FLAIR MR.
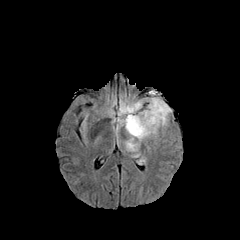
T1-weighted MRI.
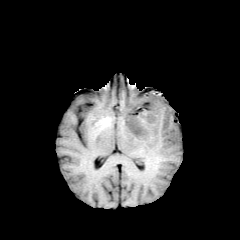
Post-contrast T1-weighted MRI.
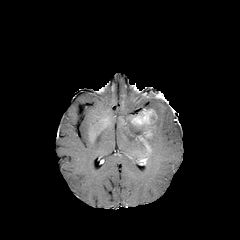
T2-weighted MR.
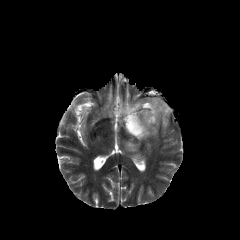
Brain
2 enhancing tumor regions are bounded by bbox(139, 158, 147, 165); bbox(132, 109, 151, 124). The non-enhancing tumor core is located at bbox(129, 108, 156, 137). The edema appears at bbox(112, 90, 172, 158).